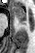 Hippocampus, MRI
Anterior hippocampus = 13 7 25 23.